CT slice | Liver
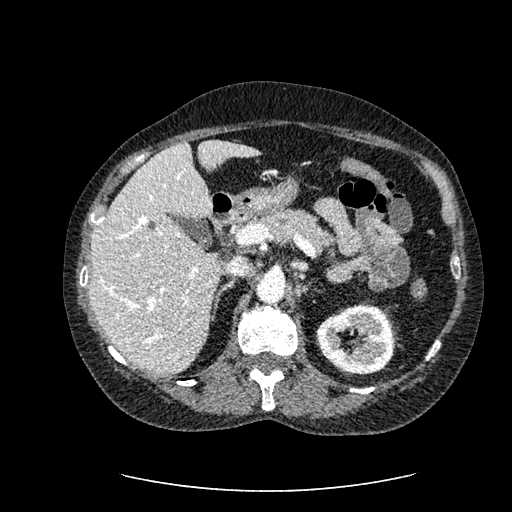 2 liver regions are bounded by [90,142,220,374], [198,141,260,169]. The hepatic lesion is at [147,221,155,230]. The kidney is bounded by [317,305,393,373].